Brain.
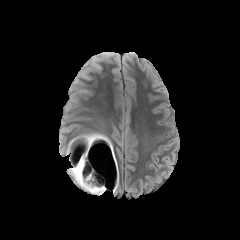
FLAIR MR image.
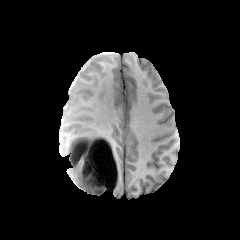
T1-weighted MR of the same slice.
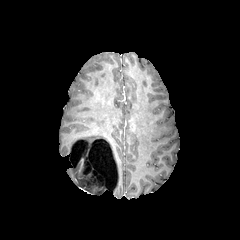
Post-contrast T1-weighted MR image.
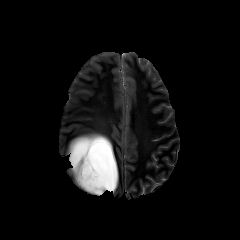
T2-weighted MR.
Annotated regions:
• edema: (left=100, top=143, right=112, bottom=158), (left=80, top=133, right=107, bottom=141), (left=69, top=164, right=95, bottom=193), (left=107, top=177, right=115, bottom=187)
• non-enhancing tumor core: (left=69, top=137, right=109, bottom=193)